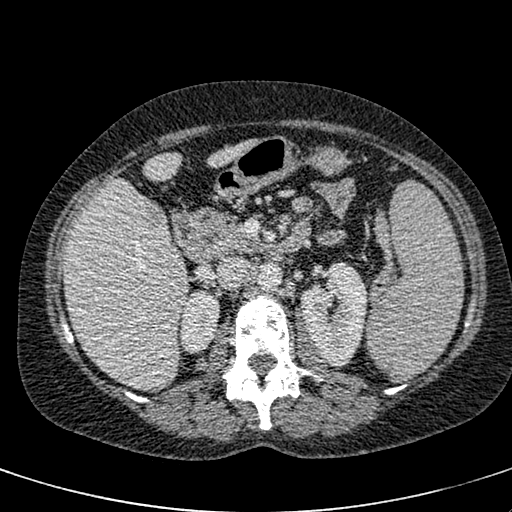

CT slice
focal_liver_lesion:
  - [x1=141, y1=203, x2=166, y2=233]
kidney:
  - [x1=180, y1=291, x2=218, y2=347]
  - [x1=301, y1=262, x2=366, y2=365]
liver:
  - [x1=144, y1=152, x2=182, y2=179]
  - [x1=66, y1=180, x2=188, y2=388]
  - [x1=208, y1=139, x2=261, y2=168]